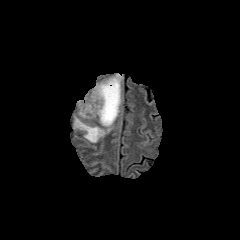
FLAIR MR image.
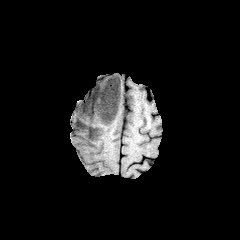
T1-weighted MR image of the same slice.
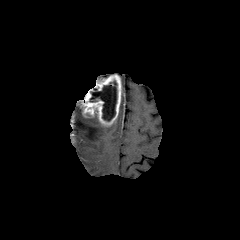
Same slice, post-contrast T1-weighted MR image.
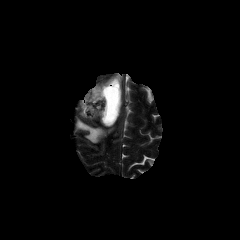
T2-weighted MR image.
Head.
{
  "edema": [
    "73:116:113:143"
  ],
  "non-enhancing_tumor_core": [
    "92:85:116:121"
  ],
  "enhancing_tumor": [
    "79:74:121:126"
  ]
}